CT image. 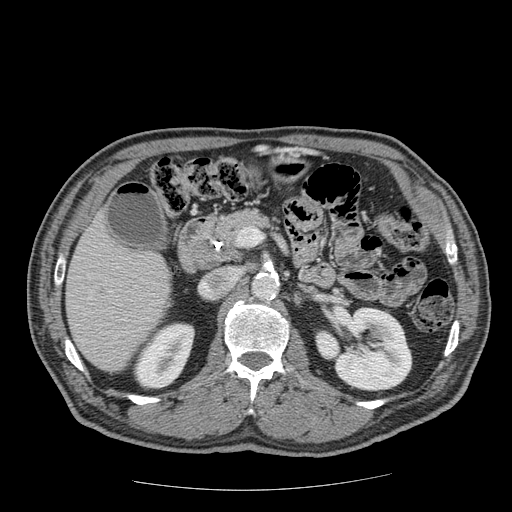
<segmentation>
  <pancreas>rect(194, 207, 276, 271)</pancreas>
</segmentation>